Computed tomography, Liver, 512x512
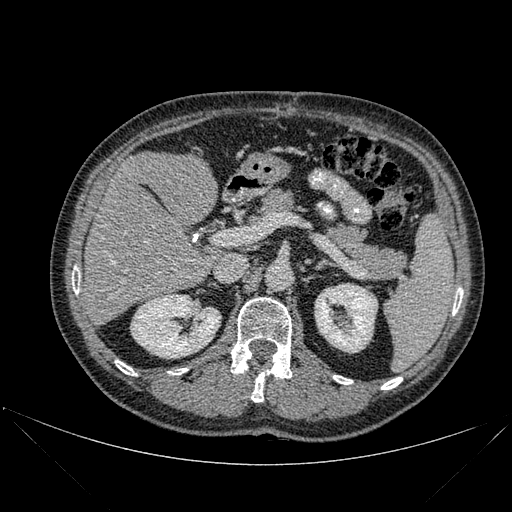

Bone: bounding box [333,375,352,384], [231,297,291,378], [251,372,264,402], [168,368,187,374], [381,377,402,389], [452,288,462,315], [115,360,136,375], [72,271,79,294].
Kidney: bounding box [315,283,377,352], [130,295,220,358].
Liver: bounding box [82,152,218,324].